MRI.
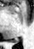
Segmented structures:
* posterior hippocampus: (left=12, top=41, right=17, bottom=42)